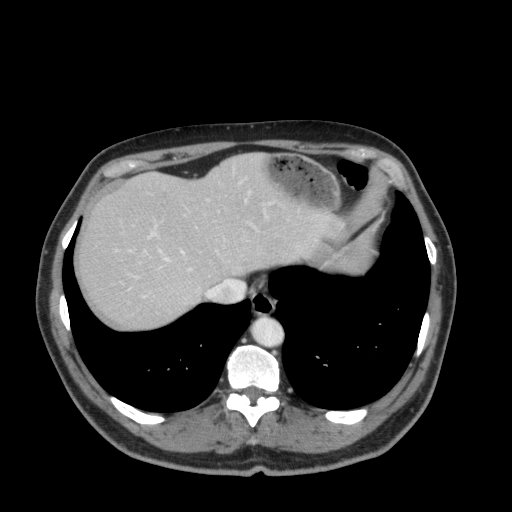
Abdomen | CT image

Liver: bounding box x1=80, y1=154, x2=346, y2=328.